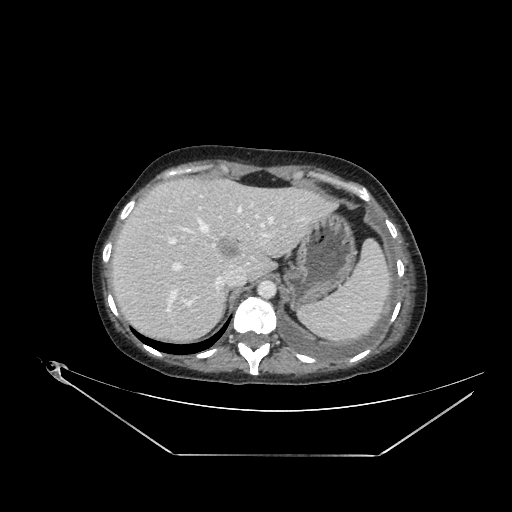
Computed tomography

Liver: bounding box {"x1": 115, "y1": 179, "x2": 338, "y2": 339}.
Focal liver lesion: bounding box {"x1": 214, "y1": 238, "x2": 243, "y2": 256}.